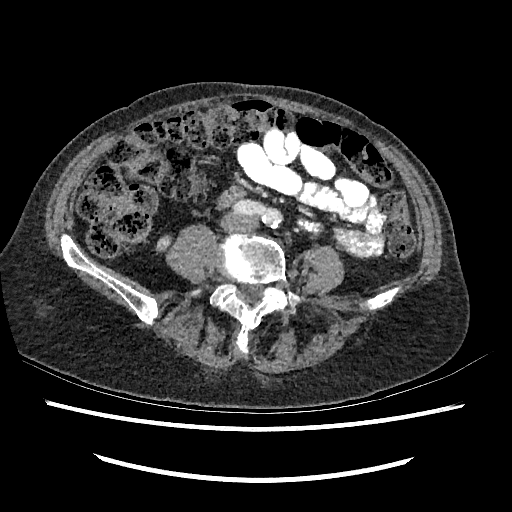

CT scan slice
Kidney: x1=155, y1=234, x2=172, y2=253.